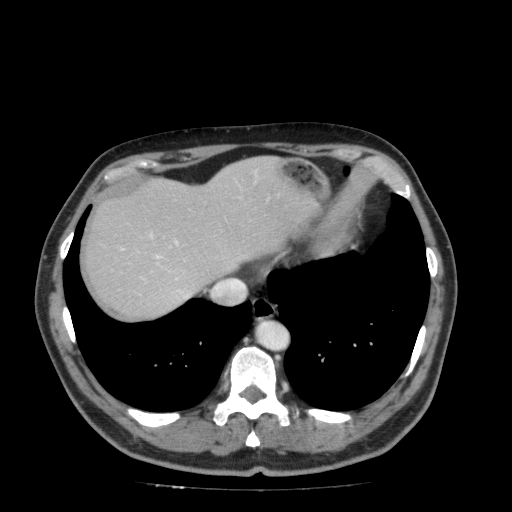 CT, Liver
The liver is bounded by x1=85, y1=158, x2=316, y2=317.